Field of view 411x411 mm. CT slice. Slice 53/574.

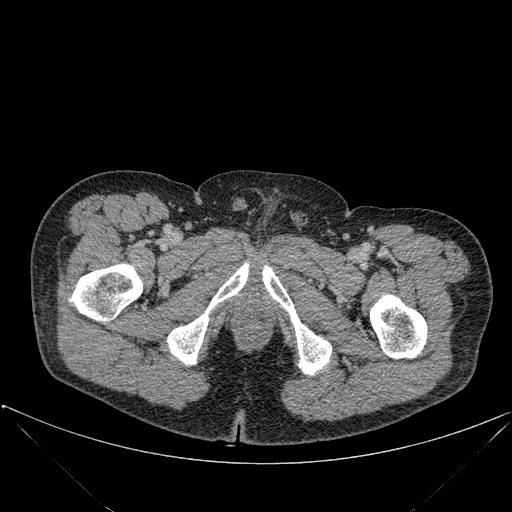 Segmented structures:
• bone: 262,265,331,374; 69,264,142,320; 370,295,427,358; 167,263,248,364